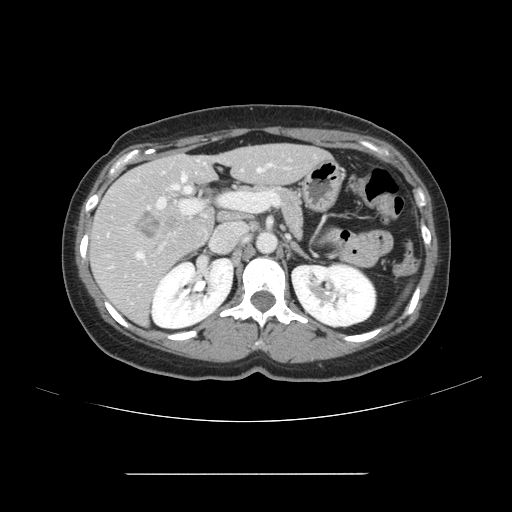 Computed tomography | Liver | Image size 512x512

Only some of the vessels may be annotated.
• hepatic vessel: rect(257, 168, 264, 171); rect(181, 174, 186, 181); rect(186, 187, 189, 188); rect(266, 164, 271, 166); rect(157, 197, 165, 208); rect(137, 252, 143, 258); rect(172, 185, 177, 188); rect(147, 206, 149, 208)
• liver tumor: rect(133, 210, 160, 237)